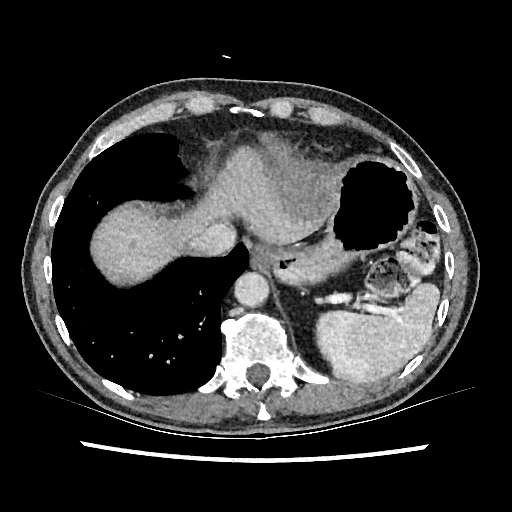
CT image | Abdomen
The liver lies within [94, 149, 332, 282]. 3 liver lesion regions appear at [273, 173, 338, 225], [262, 167, 269, 177], [129, 239, 135, 248].